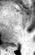

Medial temporal lobe. Magnetic resonance.
{"posterior_hippocampus": ["[13,46,16,46]"]}